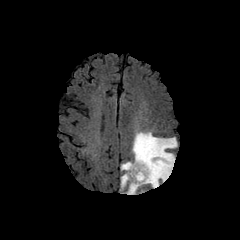
FLAIR magnetic resonance.
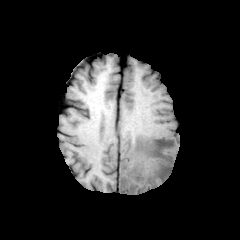
T1-weighted MR of the same slice.
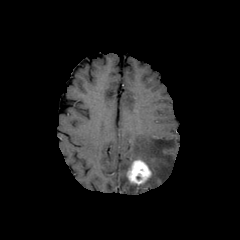
Post-contrast T1-weighted MR image.
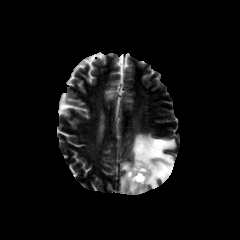
T2-weighted MR.
edema: 120 131 176 194 | enhancing tumor: 125 157 152 189